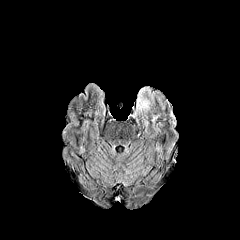
FLAIR MRI.
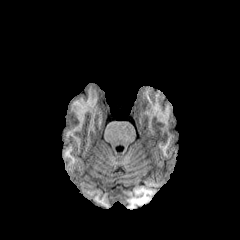
T1-weighted MR.
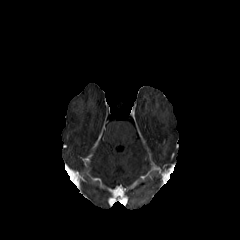
Post-contrast T1-weighted magnetic resonance.
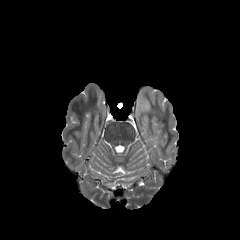
Same slice, T2-weighted MR image.
Head.
edema: left=152, top=117, right=159, bottom=130; left=135, top=86, right=151, bottom=131